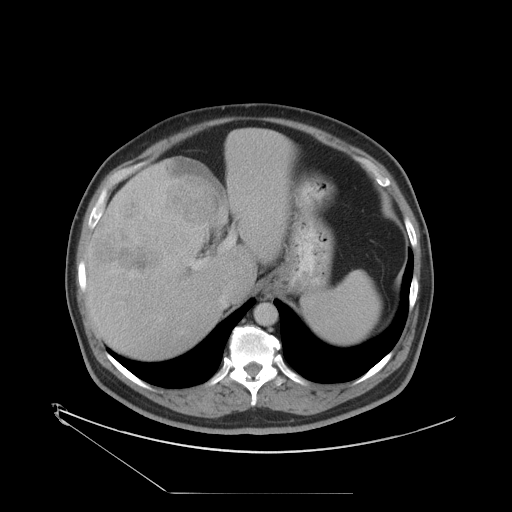
512x512 | Computed tomography | Liver

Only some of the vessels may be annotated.
12 hepatic vessel regions are located at bbox(197, 239, 202, 241); bbox(183, 258, 209, 270); bbox(163, 257, 169, 265); bbox(152, 277, 154, 278); bbox(128, 273, 134, 278); bbox(219, 237, 233, 252); bbox(172, 261, 175, 267); bbox(160, 317, 164, 319); bbox(222, 255, 224, 261); bbox(186, 226, 187, 228); bbox(162, 282, 163, 283); bbox(120, 312, 123, 314). 2 liver tumor regions appear at bbox(89, 200, 166, 274); bbox(160, 158, 229, 229).